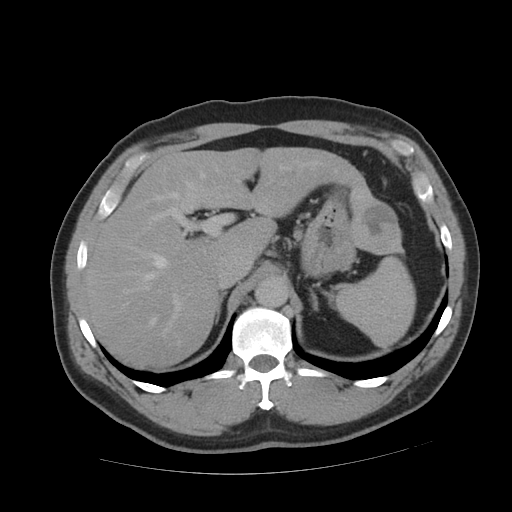
CT image
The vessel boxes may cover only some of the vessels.
Liver tumor at [x1=353, y1=202, x2=400, y2=252].
Hepatic vessel at [x1=187, y1=183, x2=193, y2=188], [x1=145, y1=287, x2=147, y2=288], [x1=151, y1=318, x2=155, y2=323], [x1=173, y1=293, x2=181, y2=316], [x1=141, y1=252, x2=167, y2=268], [x1=311, y1=162, x2=316, y2=164], [x1=147, y1=272, x2=158, y2=277], [x1=162, y1=206, x2=179, y2=221], [x1=170, y1=193, x2=176, y2=197], [x1=202, y1=173, x2=203, y2=176].